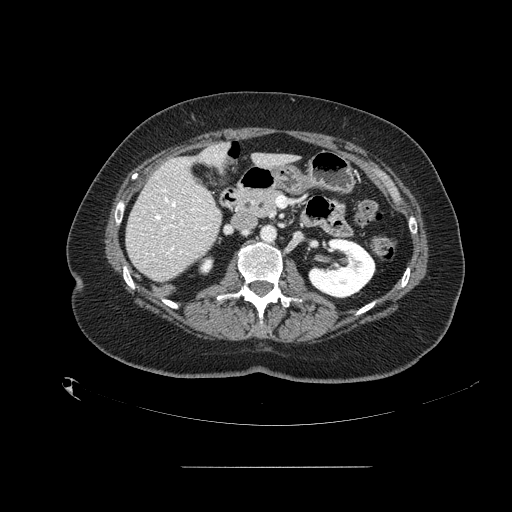 CT image. 512x512.

Pancreas — l=234, t=188, r=282, b=219.